Image size 240x240; Slice 60/155
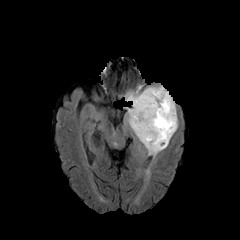
FLAIR MRI.
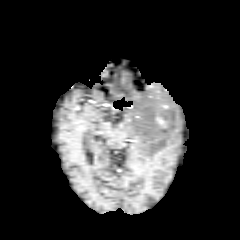
T1-weighted MRI.
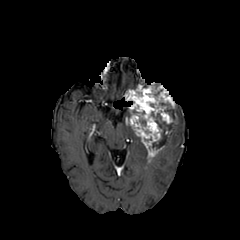
Same slice, post-contrast T1-weighted magnetic resonance.
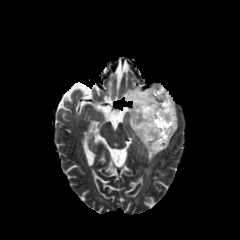
T2-weighted MR.
Non-enhancing tumor core — box=[156, 100, 174, 119]; box=[151, 112, 174, 148].
Edema — box=[123, 109, 149, 155]; box=[152, 119, 178, 159].
Enhancing tumor — box=[125, 86, 176, 155].